Slice index 68 | Brain | Field of view 240x240 mm
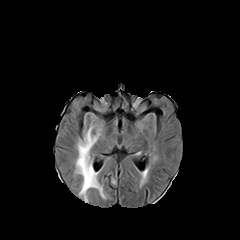
FLAIR MR.
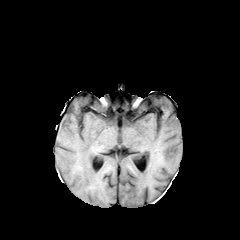
T1-weighted magnetic resonance.
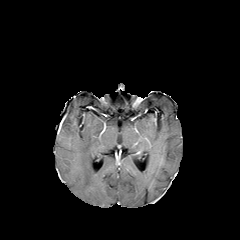
Same slice, post-contrast T1-weighted MR image.
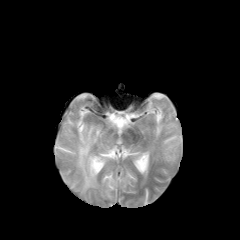
T2-weighted magnetic resonance of the same slice.
The edema lies within [75,126,105,199].